Slice index 70 | Abdomen | Image size 512x512 | CT image

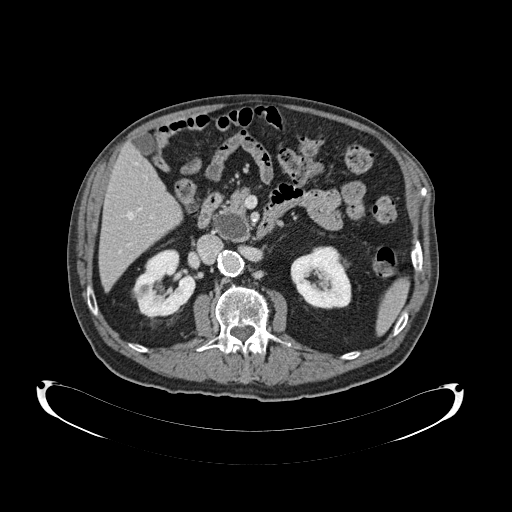

The pancreas is located at 212 185 253 243. The pancreatic tumor appears at 216 212 246 239.